Slice index 122
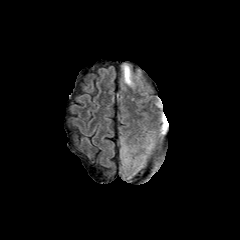
FLAIR MR.
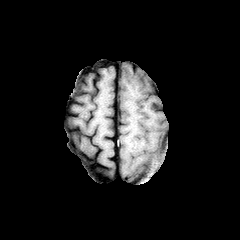
Same slice, T1-weighted MR.
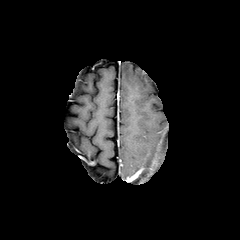
Post-contrast T1-weighted magnetic resonance.
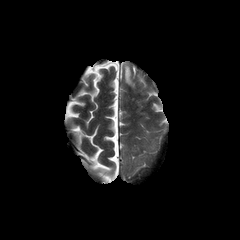
T2-weighted magnetic resonance of the same slice.
Annotated regions:
* edema: <box>122,63,141,86</box>